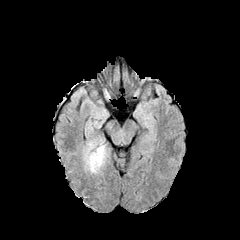
FLAIR magnetic resonance.
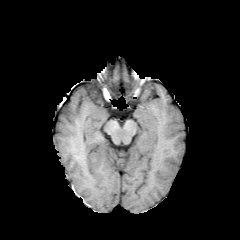
T1-weighted MR.
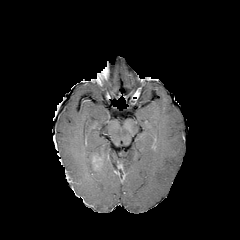
Post-contrast T1-weighted MR.
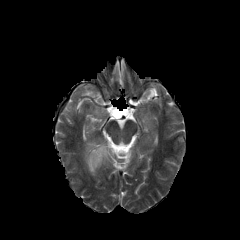
T2-weighted MR.
The enhancing tumor appears at box=[92, 153, 104, 170]. The edema is bounded by box=[81, 139, 110, 174].